CT image. Slice 211/455. 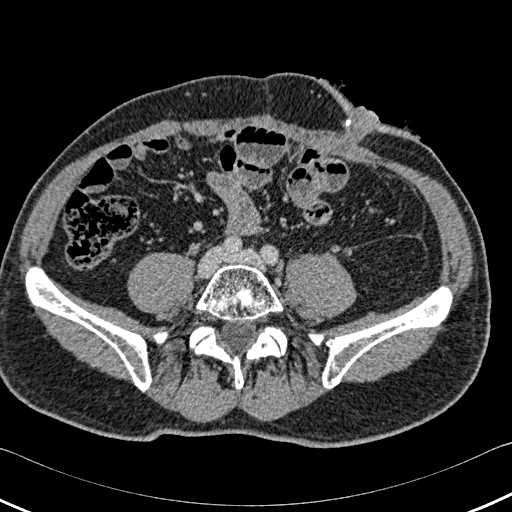 Bone: bounding box (left=26, top=268, right=151, bottom=390), (left=308, top=329, right=326, bottom=346), (left=196, top=264, right=282, bottom=320), (left=146, top=329, right=169, bottom=343), (left=322, top=287, right=451, bottom=387), (left=190, top=327, right=243, bottom=389), (left=247, top=327, right=286, bottom=359).